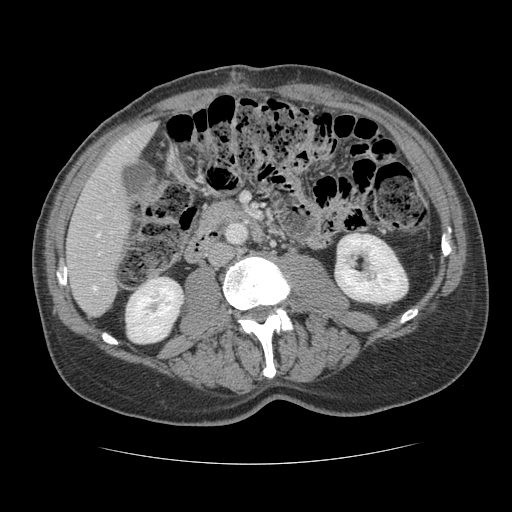 Liver. CT.

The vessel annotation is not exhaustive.
Hepatic vessel: bounding box [x1=97, y1=215, x2=99, y2=218], [x1=96, y1=234, x2=99, y2=236], [x1=92, y1=286, x2=96, y2=290], [x1=98, y1=252, x2=100, y2=254].